FLAIR MR.
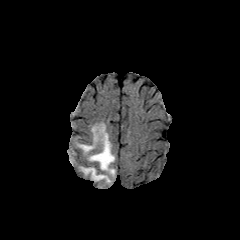
T1-weighted magnetic resonance.
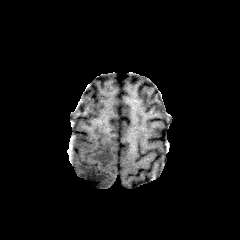
Post-contrast T1-weighted MRI.
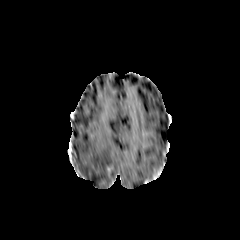
T2-weighted MRI.
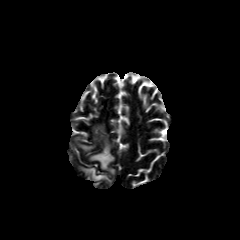
Edema — (x1=79, y1=124, x2=115, y2=185).